FLAIR MRI.
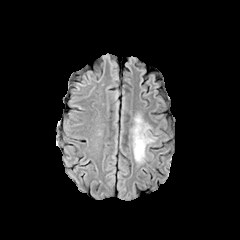
T1-weighted MRI.
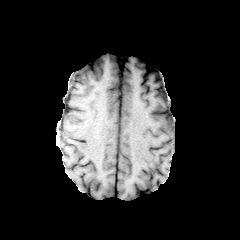
Post-contrast T1-weighted MR.
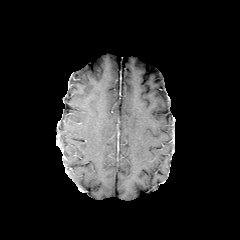
T2-weighted MR.
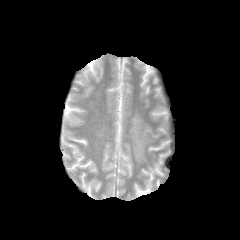
Brain
{
  "edema": [
    "[x1=132, y1=116, x2=155, y2=163]"
  ]
}